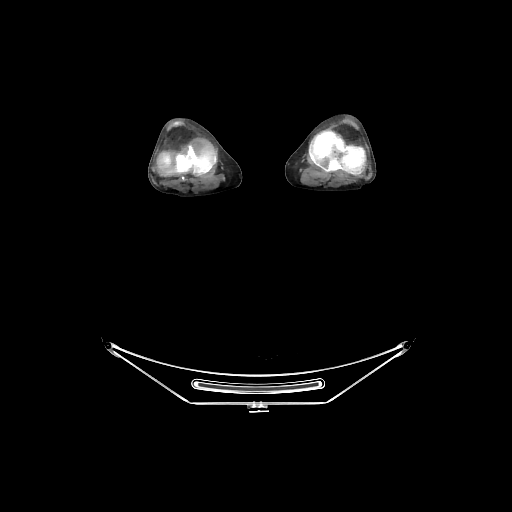 CT slice.
Annotated regions:
* bone: l=157, t=138, r=216, b=175; l=309, t=131, r=366, b=174